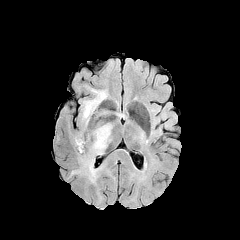
FLAIR MR image.
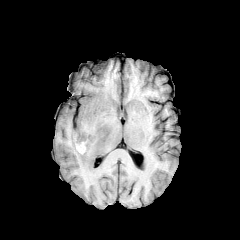
T1-weighted MR of the same slice.
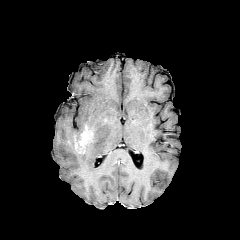
Post-contrast T1-weighted magnetic resonance of the same slice.
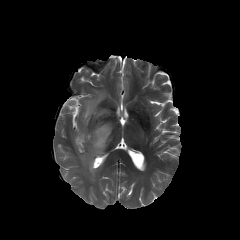
T2-weighted MR of the same slice.
Head. 240x240 px.
<segmentation>
  <enhancing_tumor>(73, 131, 92, 154)</enhancing_tumor>
  <edema>(80, 89, 110, 125), (72, 123, 112, 182), (115, 111, 127, 118)</edema>
</segmentation>